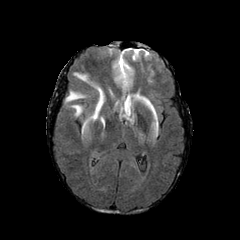
FLAIR MRI.
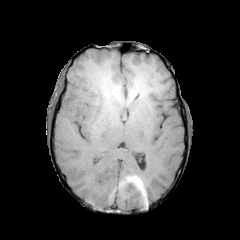
T1-weighted MR image.
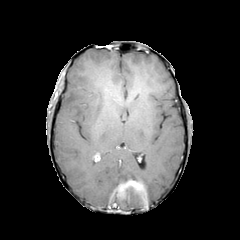
Post-contrast T1-weighted MR image.
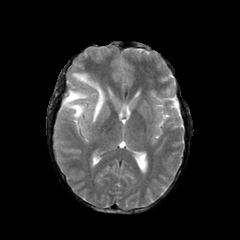
T2-weighted MRI of the same slice.
Head.
<segmentation>
  <edema>bbox=[72, 72, 89, 82]; bbox=[64, 86, 86, 116]; bbox=[88, 81, 104, 121]</edema>
</segmentation>